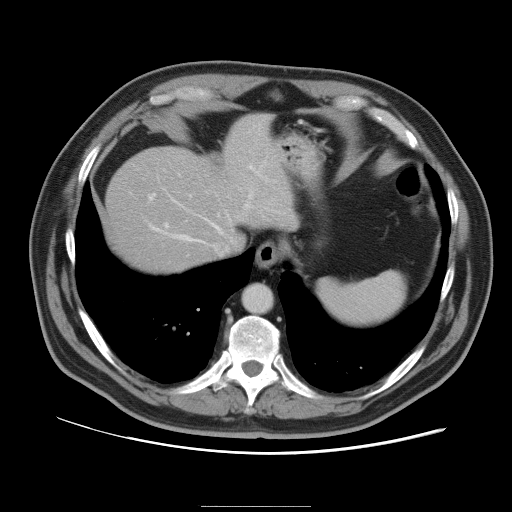

CT scan slice | Liver
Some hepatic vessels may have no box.
{
  "hepatic_vessel": [
    "(left=174, top=234, right=207, bottom=244)",
    "(left=178, top=174, right=180, bottom=176)",
    "(left=149, top=224, right=158, bottom=230)",
    "(left=235, top=214, right=242, bottom=219)",
    "(left=185, top=209, right=222, bottom=233)",
    "(left=240, top=188, right=241, bottom=190)",
    "(left=169, top=196, right=181, bottom=206)",
    "(left=248, top=160, right=277, bottom=182)",
    "(left=189, top=194, right=191, bottom=197)",
    "(left=162, top=188, right=165, bottom=190)",
    "(left=243, top=187, right=253, bottom=214)",
    "(left=163, top=223, right=167, bottom=234)",
    "(left=148, top=193, right=154, bottom=201)"
  ]
}